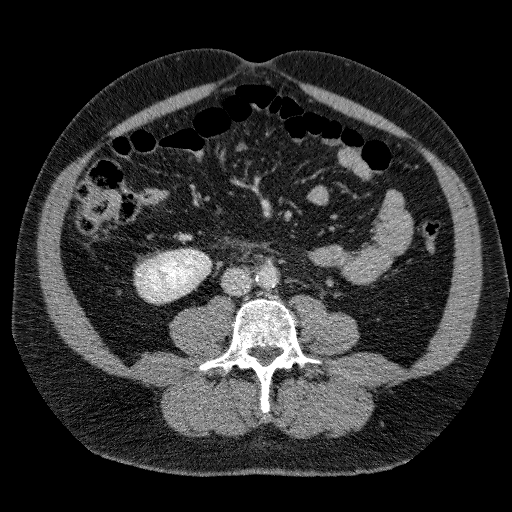 Computed tomography, 512x512 px

The kidney is at (left=136, top=249, right=210, bottom=301).